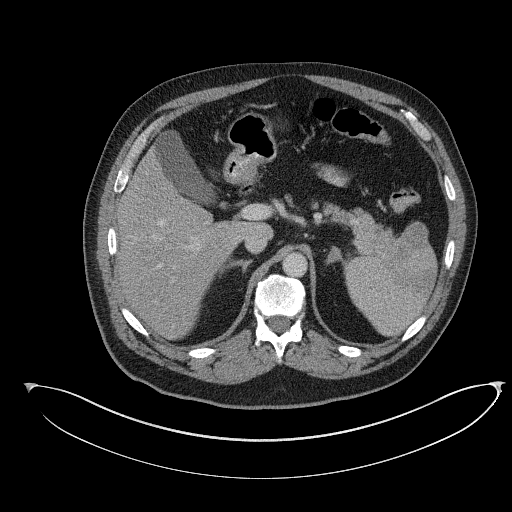 CT scan slice

{"pancreatic_tumor": ["352:213:374:254"], "pancreas": ["369:218:393:254", "325:205:368:224"]}